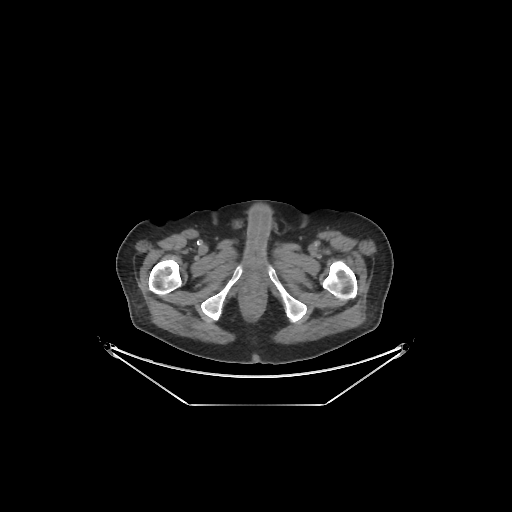
CT slice, 512x512
* bone: box(323, 261, 357, 299); box(201, 266, 242, 319); box(268, 267, 306, 322); box(148, 259, 181, 295)